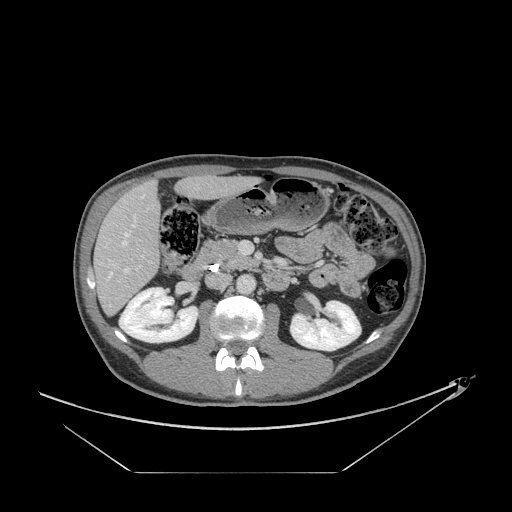

CT scan slice | 512x512 px
<segmentation>
  <pancreas>region(197, 240, 237, 263)</pancreas>
</segmentation>